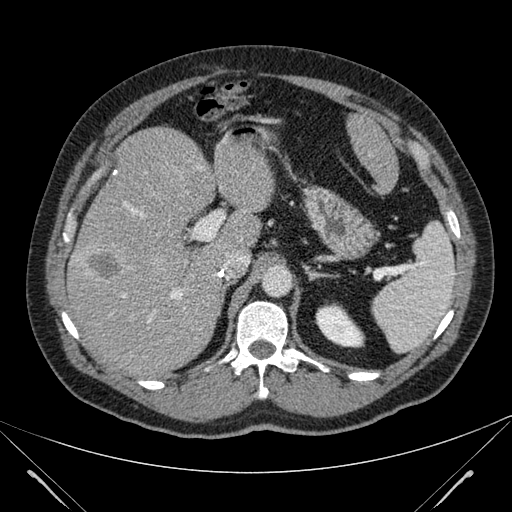

CT slice

The kidney lies within x1=317, y1=306, x2=362, y2=346. The liver lesion appears at x1=85, y1=249, x2=121, y2=279. 2 liver regions appear at x1=347, y1=113, x2=398, y2=193; x1=56, y1=127, x2=273, y2=380.